CT image.
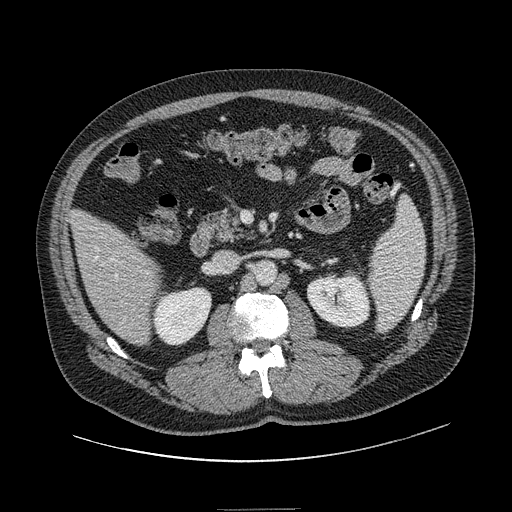
• pancreas: 208,215,246,241